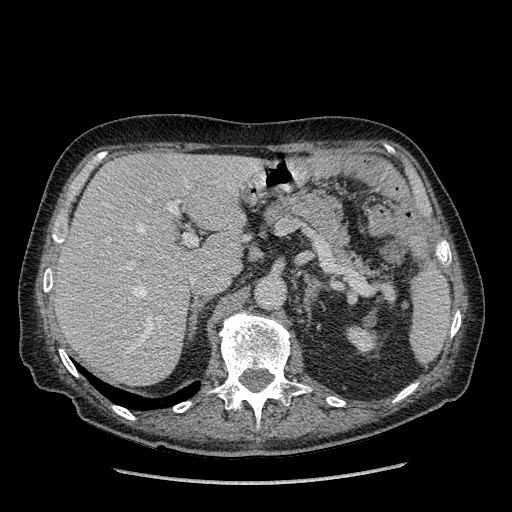

Computed tomography
liver:
  - [x1=55, y1=152, x2=258, y2=386]
kidney:
  - [x1=347, y1=326, x2=376, y2=351]